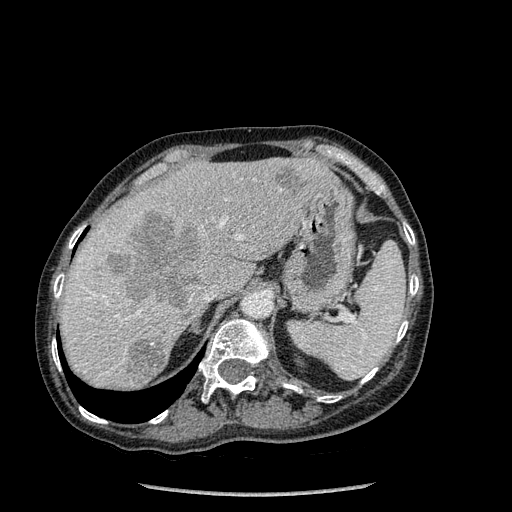

CT image; Abdomen
Bone — x1=317 y1=395 x2=341 y2=402, x1=53 y1=273 x2=64 y2=298, x1=199 y1=319 x2=268 y2=402, x1=51 y1=338 x2=60 y2=371, x1=150 y1=410 x2=167 y2=423, x1=79 y1=406 x2=107 y2=423, x1=68 y1=226 x2=84 y2=248, x1=373 y1=182 x2=385 y2=195, x1=360 y1=367 x2=377 y2=383, x1=409 y1=274 x2=418 y2=295, x1=403 y1=223 x2=415 y2=244, x1=282 y1=383 x2=301 y2=392, x1=395 y1=320 x2=407 y2=342.
Liver — x1=60 y1=158 x2=339 y2=390.
Focal liver lesion — x1=120 y1=334 x2=164 y2=384, x1=123 y1=210 x2=200 y2=307, x1=106 y1=252 x2=130 y2=272, x1=274 y1=164 x2=307 y2=193.
Lung — x1=60 y1=353 x2=199 y2=423.